Field of view 476x476 mm. Computed tomography.
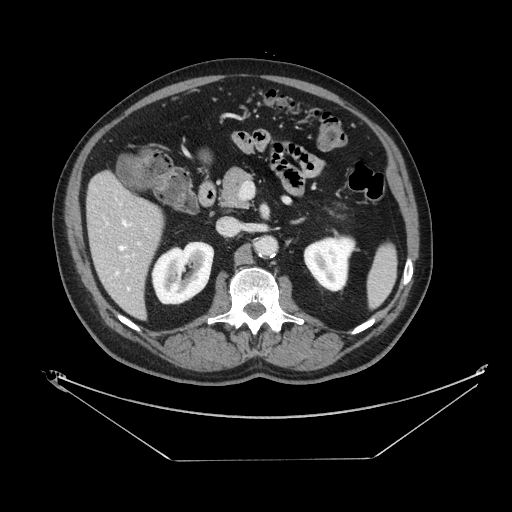 Findings:
- pancreas: bbox(220, 168, 251, 207)